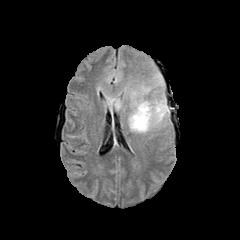
FLAIR MR.
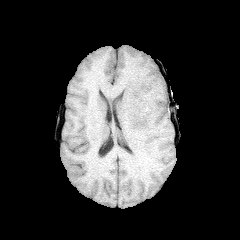
T1-weighted MR.
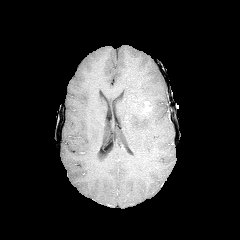
Same slice, post-contrast T1-weighted MR.
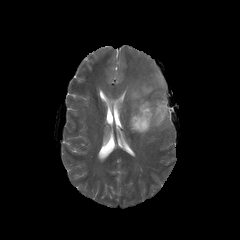
T2-weighted MRI.
Findings:
• edema: box=[128, 86, 169, 134]; box=[108, 98, 120, 107]
• enhancing tumor: box=[143, 101, 152, 113]
• non-enhancing tumor core: box=[133, 99, 154, 120]